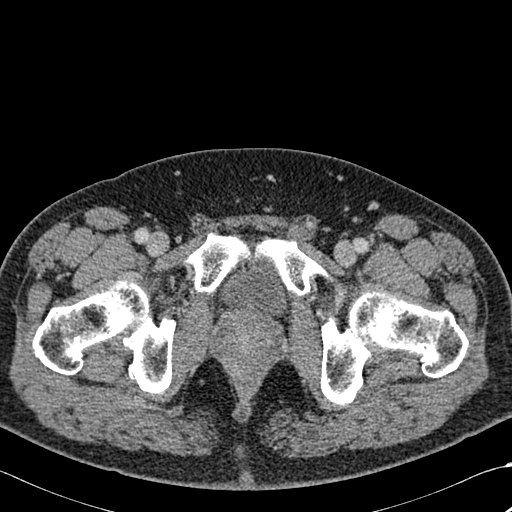

512x512 px. CT slice.
Bone — x1=256, y1=239, x2=327, y2=295; x1=321, y1=292, x2=468, y2=404; x1=33, y1=280, x2=174, y2=393; x1=186, y1=234, x2=249, y2=291.